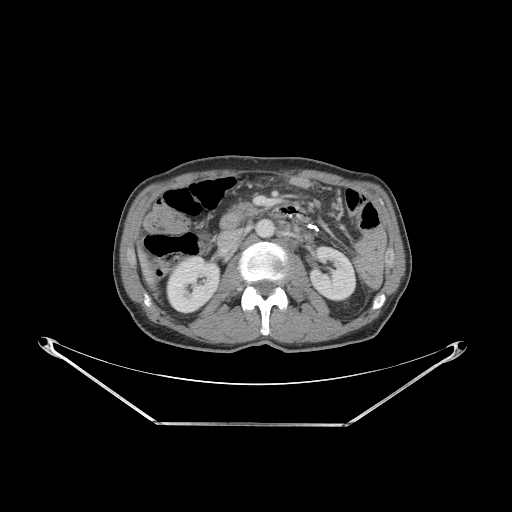 Computed tomography; 512x512 px

<segmentation>
  <kidney>left=167, top=257, right=218, bottom=312; left=311, top=247, right=354, bottom=299</kidney>
  <liver>left=139, top=251, right=148, bottom=280</liver>
  <bone>left=373, top=295, right=384, bottom=308; left=240, top=242, right=289, bottom=334</bone>
</segmentation>